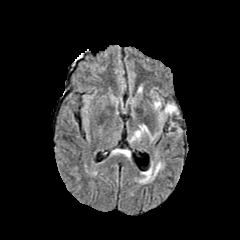
FLAIR magnetic resonance.
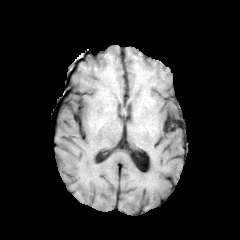
T1-weighted MR.
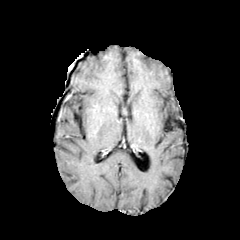
Same slice, post-contrast T1-weighted magnetic resonance.
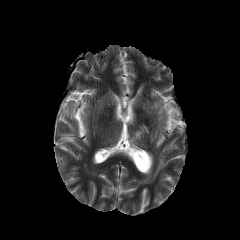
T2-weighted MRI.
Image size 240x240
3 edema regions appear at rect(145, 163, 163, 179); rect(134, 125, 146, 138); rect(154, 94, 178, 117).